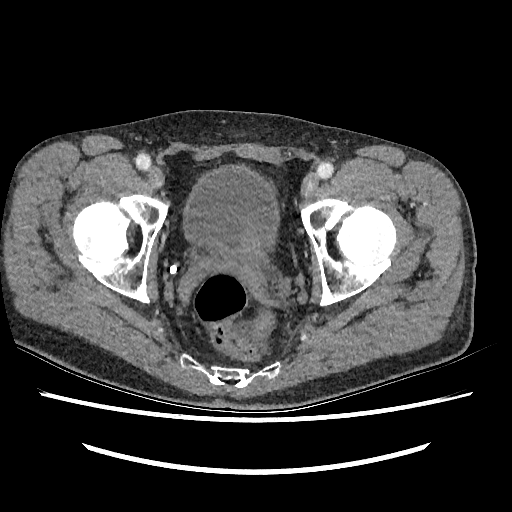

CT scan slice.
urinary_bladder:
  - bbox(183, 170, 276, 250)